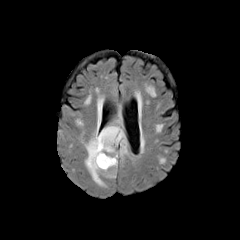
FLAIR MR image.
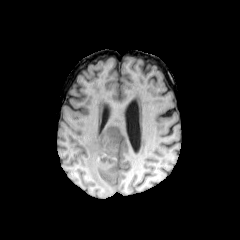
T1-weighted MRI of the same slice.
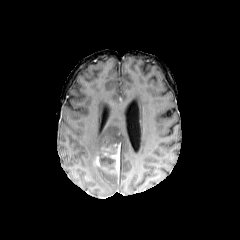
Post-contrast T1-weighted magnetic resonance.
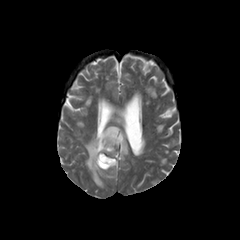
T2-weighted MRI.
Head.
Enhancing tumor = x1=93, y1=143, x2=120, y2=176.
Edema = x1=81, y1=104, x2=129, y2=186.
Non-enhancing tumor core = x1=97, y1=142, x2=119, y2=169.